512x512, CT, Slice 36 of 87 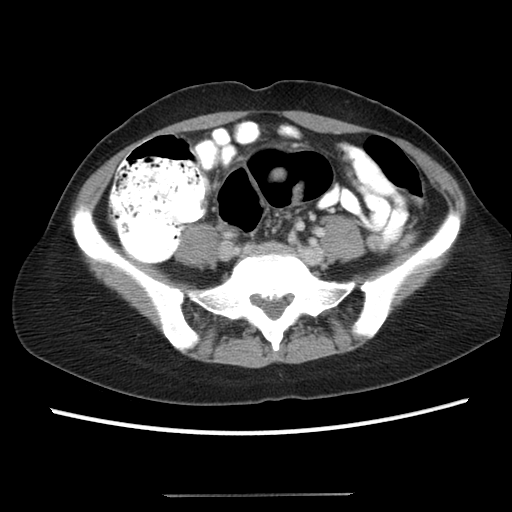 <segmentation>
  <colon_tumor>x1=271, y1=168, x2=283, y2=179; x1=292, y1=184, x2=302, y2=204</colon_tumor>
</segmentation>